Slice index 58. CT slice. 512x512. Abdomen.
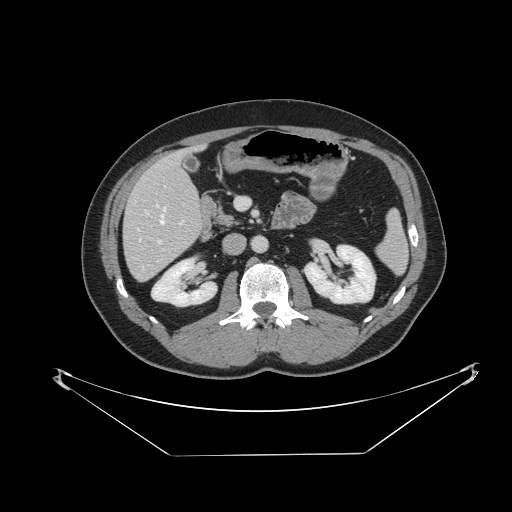
The spleen is bounded by left=377, top=210, right=407, bottom=272.